Field of view 370 mm wide, 5.00 mm slice spacing; CT image
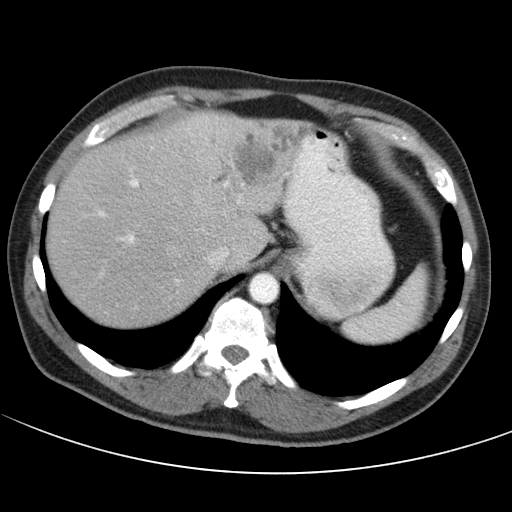
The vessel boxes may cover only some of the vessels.
6 hepatic vessel regions are located at <bbox>120, 235, 133, 241</bbox>, <bbox>224, 184, 225, 185</bbox>, <bbox>99, 212, 103, 215</bbox>, <bbox>208, 248, 227, 268</bbox>, <bbox>130, 180, 136, 185</bbox>, <bbox>237, 200, 238, 201</bbox>. 2 liver tumor regions are located at <bbox>235, 122, 304, 182</bbox>, <bbox>217, 160, 234, 183</bbox>.